Abdomen, Slice index 482, CT scan slice 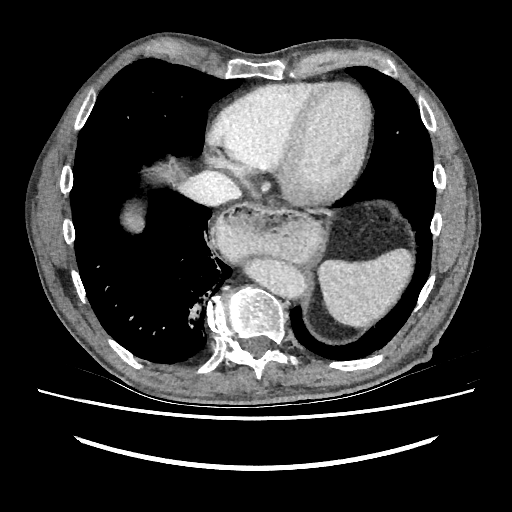
Segmented structures:
- liver: x1=148 y1=157 x2=186 y2=184, x1=124 y1=213 x2=143 y2=231